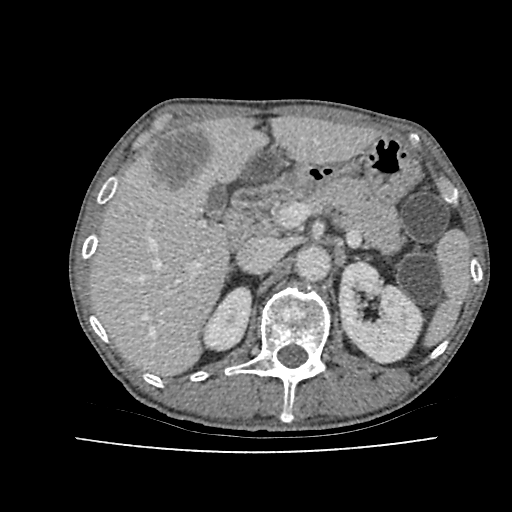

512x512, CT image
Segmented structures:
- liver lesion: (left=148, top=127, right=212, bottom=192)
- liver: (left=91, top=118, right=374, bottom=374)
- kidney: (left=205, top=288, right=250, bottom=348), (left=340, top=263, right=421, bottom=361)